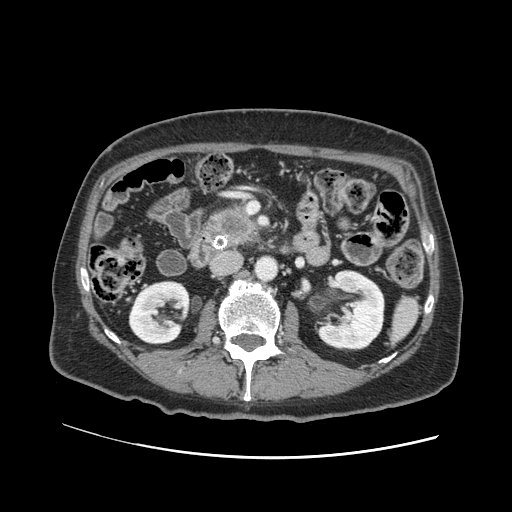 CT scan slice

pancreatic tumor: [208, 209, 256, 244] | pancreas: [201, 204, 263, 253]